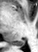
Hippocampus, Magnetic resonance

The posterior hippocampus appears at l=15, t=40, r=25, b=46.